FLAIR magnetic resonance.
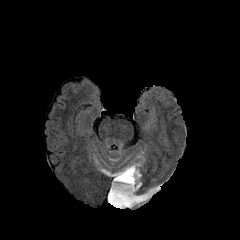
T1-weighted MRI.
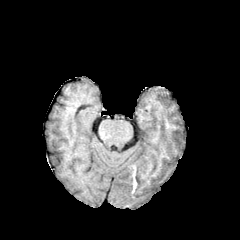
Post-contrast T1-weighted MR.
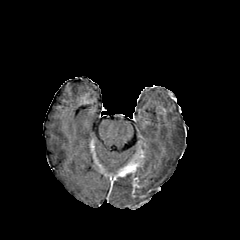
T2-weighted MRI.
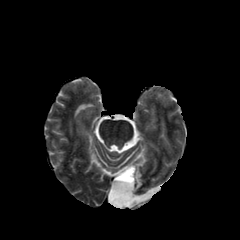
Head
edema: [x1=108, y1=180, x2=139, y2=208], [x1=135, y1=167, x2=158, y2=200] | non-enhancing tumor core: [x1=117, y1=149, x2=146, y2=207] | enhancing tumor: [x1=112, y1=162, x2=139, y2=179]